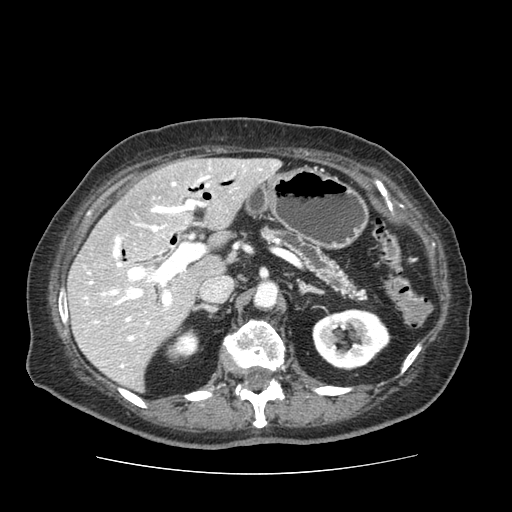
CT

The pancreas is bounded by 262:227:364:298.